Image size 512x512, Computed tomography

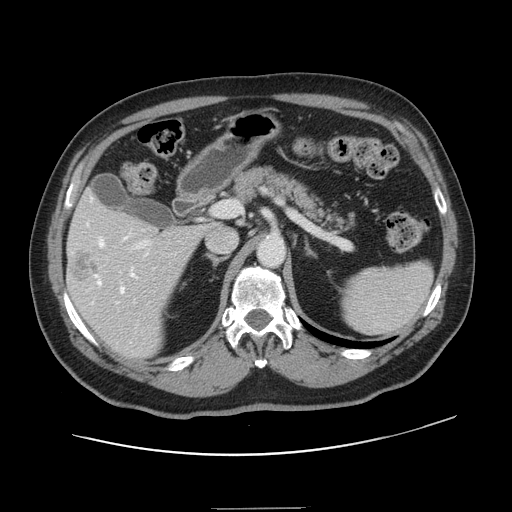
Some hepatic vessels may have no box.
liver_tumor:
  - 72, 253, 99, 281
hepatic_vessel:
  - 99, 240, 103, 247
  - 87, 223, 88, 224
  - 130, 268, 136, 277
  - 116, 301, 118, 303
  - 91, 198, 92, 200
  - 120, 283, 124, 293
  - 95, 275, 100, 283
  - 135, 240, 148, 247